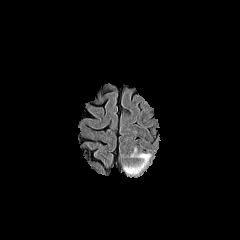
FLAIR MRI.
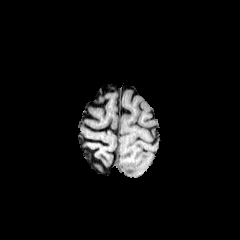
T1-weighted magnetic resonance.
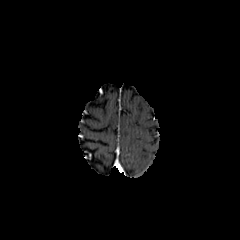
Same slice, post-contrast T1-weighted MR.
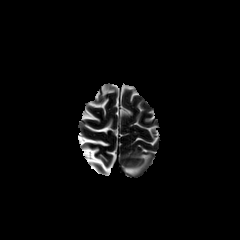
T2-weighted MR image.
Edema: bbox(124, 153, 149, 174).